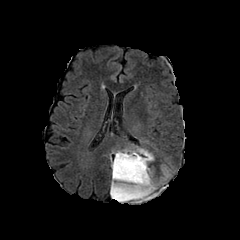
FLAIR magnetic resonance.
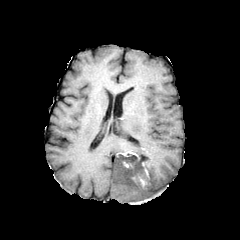
Same slice, T1-weighted MR.
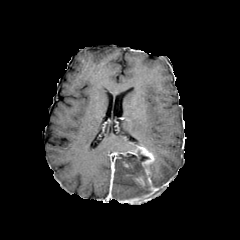
Post-contrast T1-weighted MRI of the same slice.
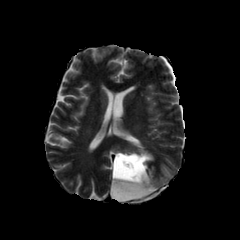
T2-weighted magnetic resonance.
Brain
Non-enhancing tumor core: bounding box bbox=[112, 148, 151, 199]; bbox=[149, 181, 162, 198].
Enhancing tumor: bounding box bbox=[110, 152, 123, 197]; bbox=[140, 148, 153, 165]; bbox=[119, 176, 157, 203].
Edema: bounding box bbox=[149, 164, 165, 186]; bbox=[114, 180, 144, 191].